Computed tomography, Liver, 512x512 px
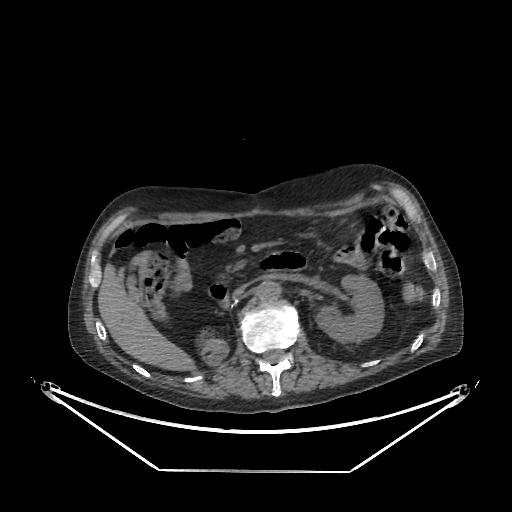

Annotated regions:
- kidney: (x1=316, y1=275, x2=383, y2=343)
- liver: (x1=98, y1=265, x2=195, y2=370)